CT scan slice, Liver, 512x512 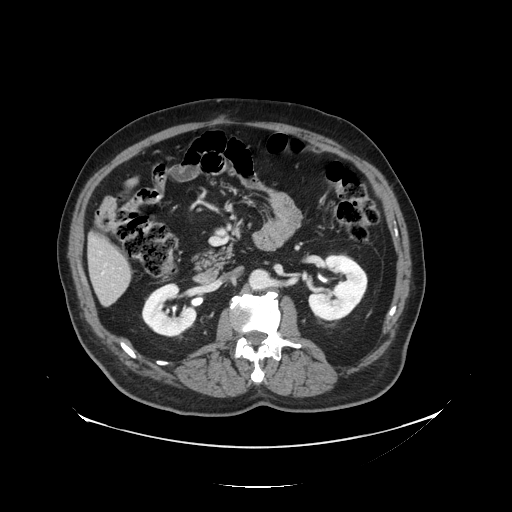 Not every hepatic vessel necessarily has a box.
The hepatic vessel appears at left=102, top=272, right=104, bottom=274.